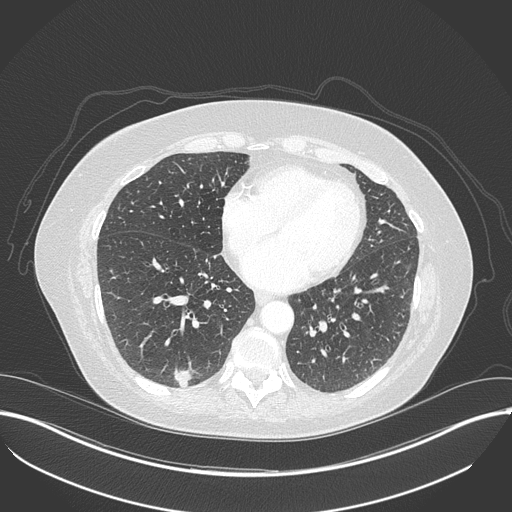

Chest. CT slice.

Lung tumor: left=172, top=365, right=194, bottom=387.